CT, 512x512, Abdomen

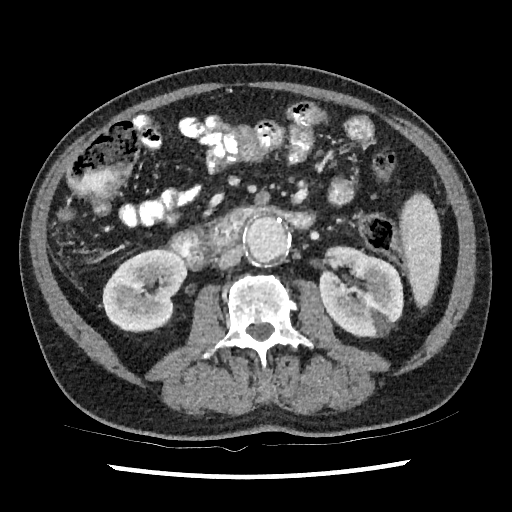
Kidney — bbox=[320, 247, 402, 335]; bbox=[103, 250, 186, 330].